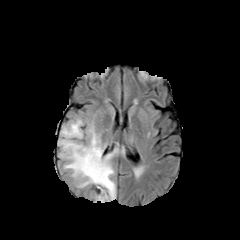
FLAIR MR.
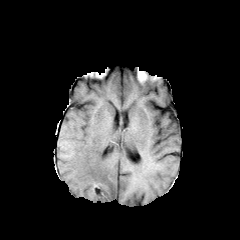
T1-weighted MRI.
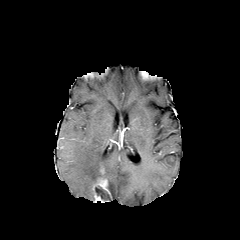
Post-contrast T1-weighted MR.
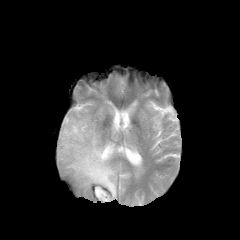
T2-weighted MR image of the same slice.
Image size 240x240
Segmented structures:
* enhancing tumor: x1=98, y1=178, x2=107, y2=187
* edema: x1=58, y1=117, x2=124, y2=200
* non-enhancing tumor core: x1=96, y1=168, x2=109, y2=190